FLAIR MR image.
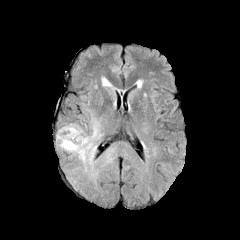
T1-weighted MR image.
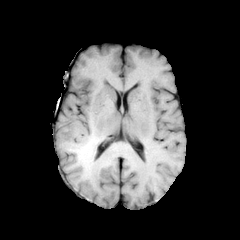
Post-contrast T1-weighted MRI.
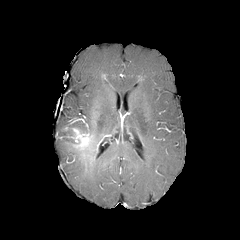
T2-weighted MR image.
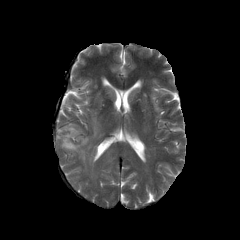
Brain
The enhancing tumor is bounded by <box>70,127,88,147</box>. 2 edema regions are bounded by <box>58,118,101,177</box>, <box>102,80,115,95</box>. 2 non-enhancing tumor core regions are located at <box>85,147,94,163</box>, <box>56,123,80,150</box>.